240x240. Slice index 37.
FLAIR MR.
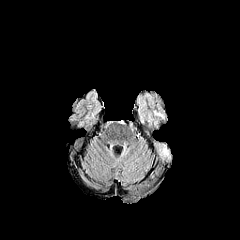
T1-weighted MRI.
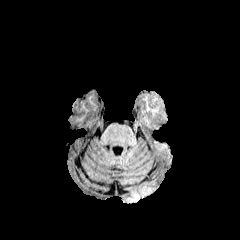
Post-contrast T1-weighted MR image.
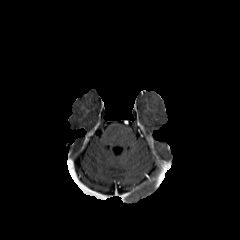
T2-weighted MR image.
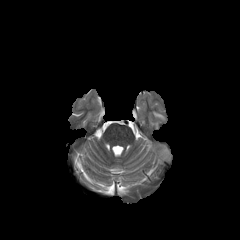
Annotated regions:
* edema: rect(155, 145, 170, 161)